CT slice, Image size 512x512

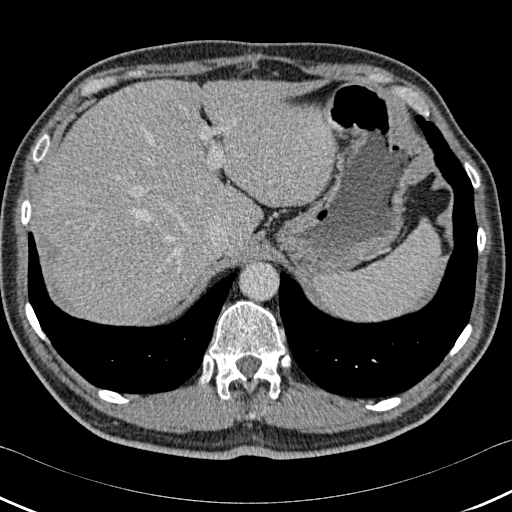
2 lung regions are bounded by x1=278, y1=115, x2=477, y2=400; x1=28, y1=232, x2=239, y2=394. 10 bone regions are bounded by x1=25, y1=303, x2=44, y2=339; x1=465, y1=162, x2=479, y2=187; x1=33, y1=134, x2=49, y2=161; x1=366, y1=397, x2=400, y2=410; x1=200, y1=301, x2=285, y2=399; x1=21, y1=200, x2=30, y2=224; x1=477, y1=228, x2=485, y2=251; x1=99, y1=390, x2=128, y2=403; x1=282, y1=355, x2=289, y2=366; x1=450, y1=324, x2=471, y2=355. The liver lies within x1=40, y1=80, x2=336, y2=324.